Slice 56/155; Head; Field of view 240 mm wide, 1.00 mm slice spacing
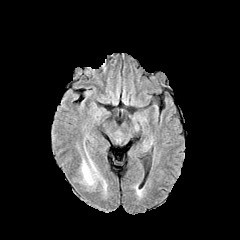
FLAIR MR image.
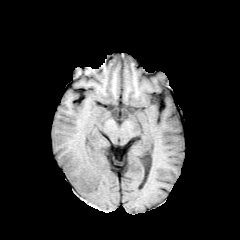
T1-weighted MR image.
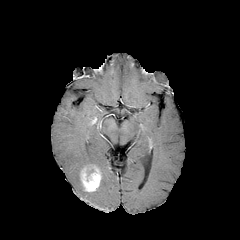
Post-contrast T1-weighted MR image of the same slice.
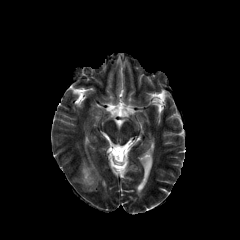
Same slice, T2-weighted magnetic resonance.
Enhancing tumor: bounding box 81:166:100:191.
Edema: bounding box 81:153:95:173.